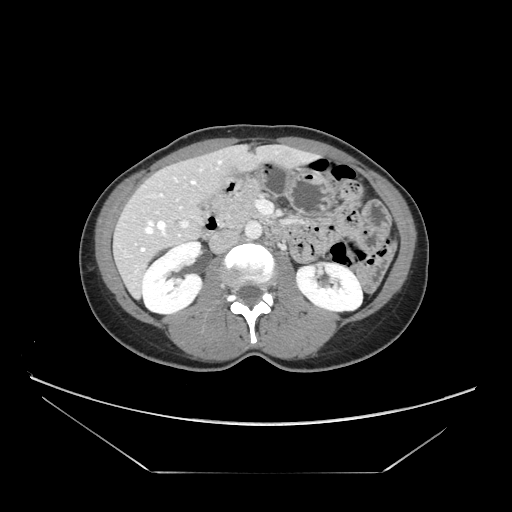 CT. Pancreas: box=[217, 180, 262, 228].